Image size 512x512, CT scan slice 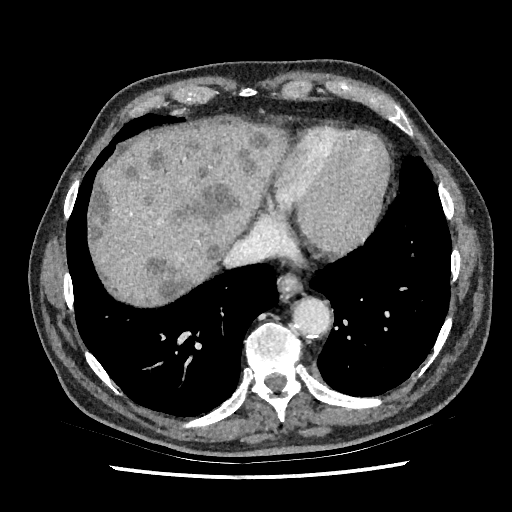

The liver is located at box(90, 120, 286, 304). 12 hepatic lesion regions appear at box(123, 165, 139, 180); box(238, 130, 273, 175); box(171, 181, 242, 226); box(186, 137, 201, 150); box(205, 245, 221, 268); box(149, 149, 166, 172); box(145, 255, 190, 301); box(212, 144, 224, 155); box(143, 192, 155, 206); box(89, 176, 111, 242); box(199, 231, 206, 238); box(197, 166, 209, 177).